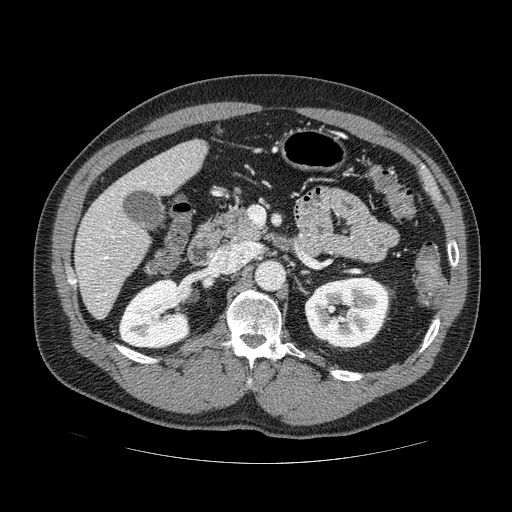

CT scan slice, 512x512
* pancreas: (x1=217, y1=208, x2=266, y2=243)